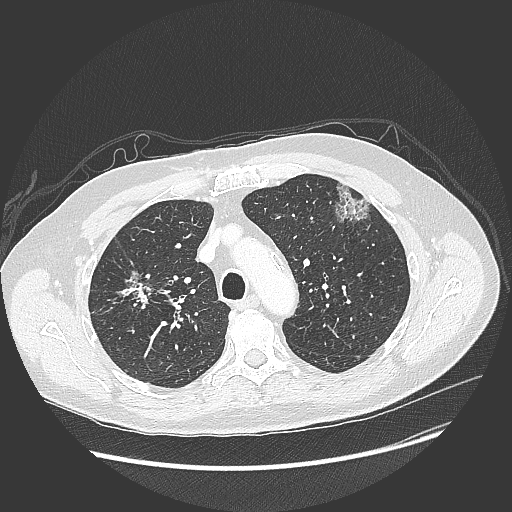

Thorax | 512x512 | CT
Lung tumor = bbox(114, 270, 157, 309).